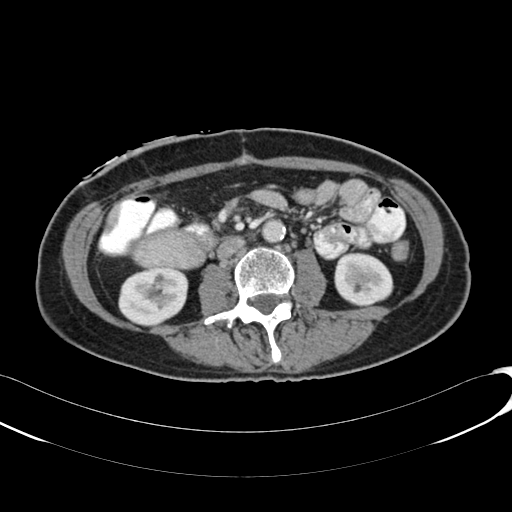 CT scan slice. 2 kidney regions are located at box=[335, 254, 391, 304]; box=[119, 268, 185, 324]. The liver is bounded by box=[106, 206, 119, 225].